CT scan slice, Liver
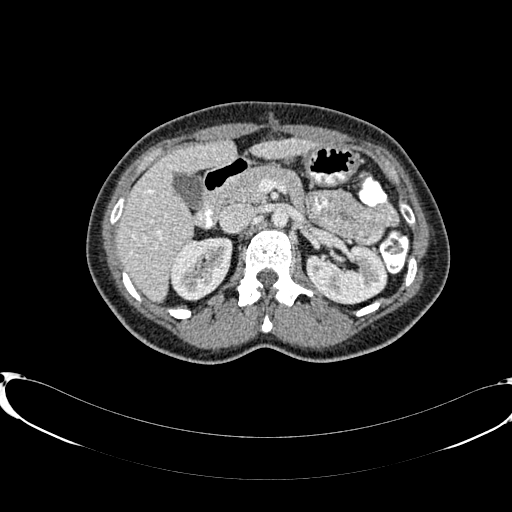
Kidney — {"x1": 308, "y1": 244, "x2": 385, "y2": 302}, {"x1": 172, "y1": 239, "x2": 231, "y2": 298}.
Liver — {"x1": 252, "y1": 139, "x2": 315, "y2": 157}, {"x1": 117, "y1": 140, "x2": 235, "y2": 301}.